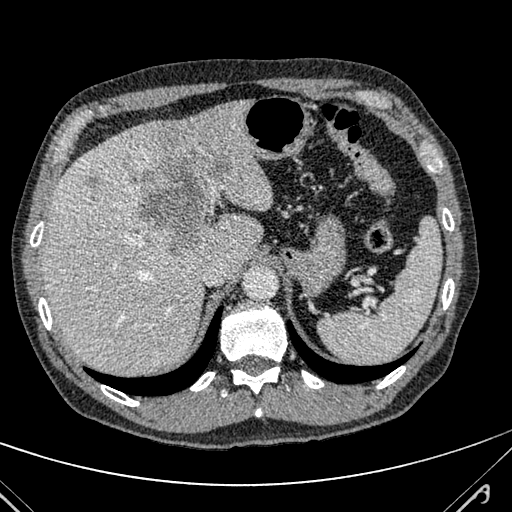

CT scan slice | 512x512 px

liver lesion: <bbox>131, 145, 227, 254</bbox>, <bbox>88, 178, 102, 187</bbox> | liver: <bbox>44, 100, 271, 373</bbox>